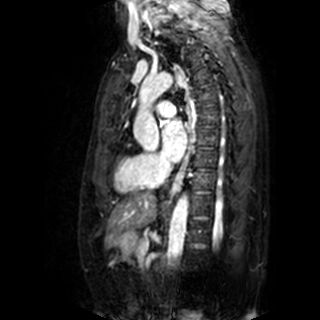

MRI
Segmented structures:
- left atrium: 162, 120, 187, 162